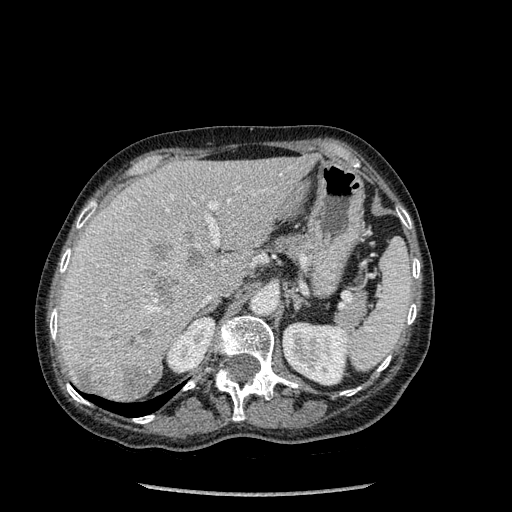 CT image. Liver.
2 kidney regions are located at [168,317,213,372], [283,323,350,384]. The lung is located at [86,387,178,417]. 12 bone regions are located at [60,248,71,272], [340,387,360,395], [396,207,411,228], [183,380,195,390], [66,383,89,404], [377,355,391,371], [406,304,416,324], [76,203,95,228], [412,258,420,278], [133,415,154,423], [214,315,298,420], [50,308,58,339]. 7 hepatic lesion regions appear at [76,369,96,391], [144,267,156,276], [188,231,204,266], [157,279,175,303], [123,364,157,398], [140,330,153,335], [149,240,173,256]. The liver lies within [59,154,318,402].